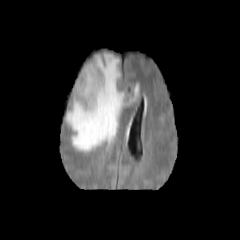
FLAIR magnetic resonance.
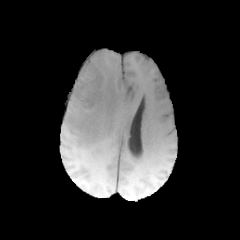
T1-weighted MR of the same slice.
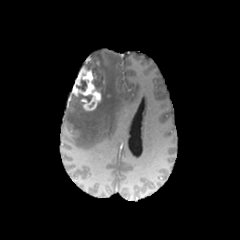
Post-contrast T1-weighted MR.
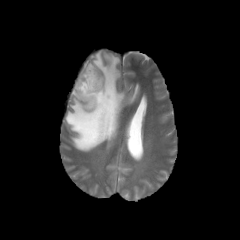
T2-weighted MR of the same slice.
240x240 px
Findings:
- edema: rect(64, 51, 139, 152)
- non-enhancing tumor core: rect(82, 57, 107, 106); rect(74, 94, 92, 105); rect(77, 79, 86, 90)
- enhancing tumor: rect(71, 65, 101, 110)